240x240; Head
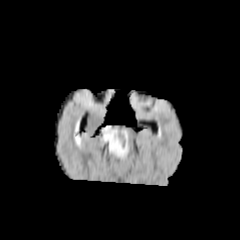
FLAIR MR image.
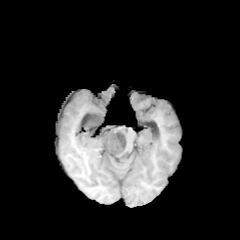
T1-weighted MR.
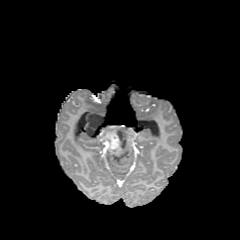
Post-contrast T1-weighted MRI.
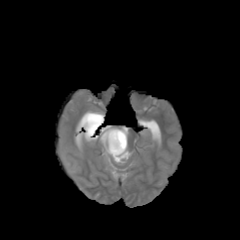
T2-weighted MR image.
The enhancing tumor is bounded by (97,125,122,155). 2 edema regions are bounded by (101,140,128,159), (80,115,86,136). 2 non-enhancing tumor core regions are located at (117,130,129,151), (85,111,104,140).